Field of view 240 mm wide, 1.00 mm slice spacing, Image size 240x240
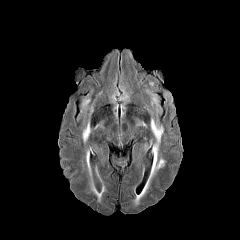
FLAIR magnetic resonance.
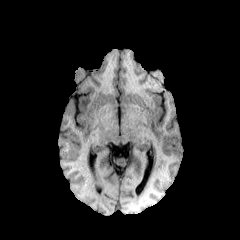
T1-weighted MRI.
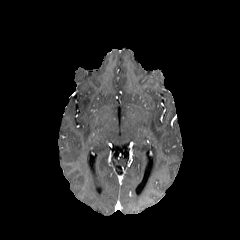
Post-contrast T1-weighted MR of the same slice.
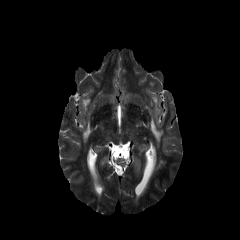
T2-weighted MR of the same slice.
Annotated regions:
- edema: rect(86, 150, 103, 201); rect(82, 119, 90, 143); rect(134, 118, 164, 204)